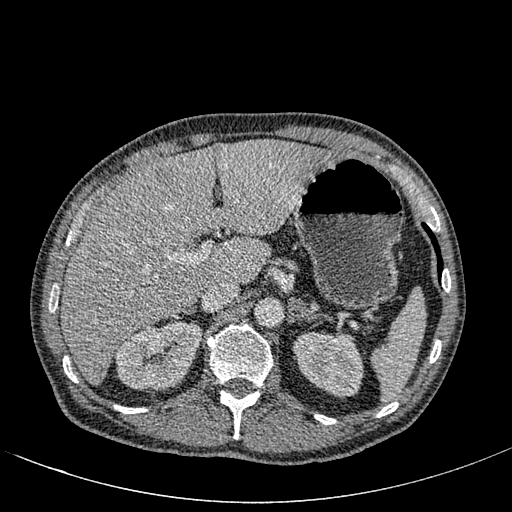
Abdomen, CT

{
  "kidney": [
    "bbox(115, 322, 201, 389)",
    "bbox(293, 332, 363, 395)"
  ],
  "focal_liver_lesion": [
    "bbox(152, 163, 171, 181)",
    "bbox(214, 144, 223, 151)",
    "bbox(86, 242, 100, 262)"
  ],
  "liver": [
    "bbox(61, 138, 341, 384)"
  ]
}